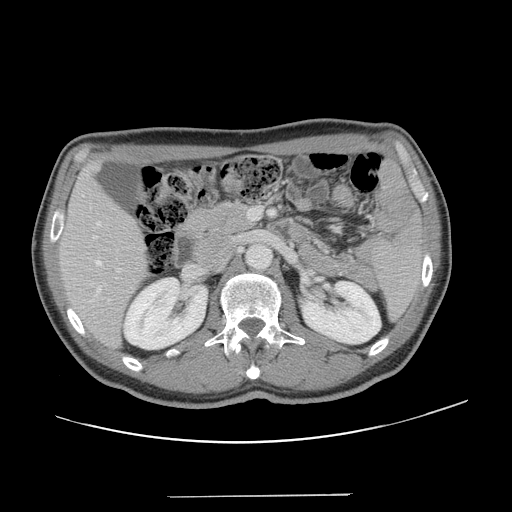 Computed tomography

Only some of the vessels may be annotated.
hepatic_vessel:
  - region(93, 236, 97, 238)
  - region(96, 261, 101, 265)
  - region(116, 268, 120, 271)
  - region(97, 287, 100, 291)
  - region(97, 222, 100, 224)